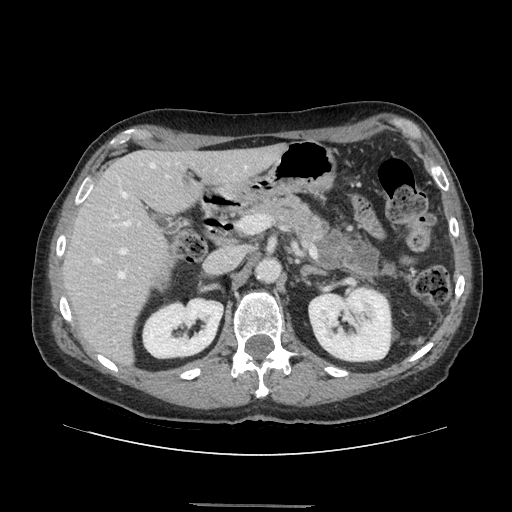 512x512 px | Abdomen | CT image

Pancreas = [x1=256, y1=198, x2=323, y2=242].